Abdomen. CT slice.
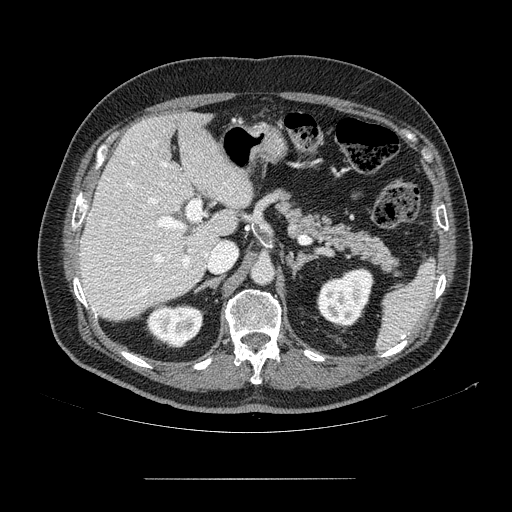
Segmented structures:
• pancreas: rect(275, 199, 402, 278)